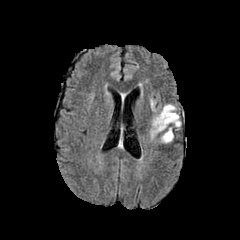
FLAIR MRI.
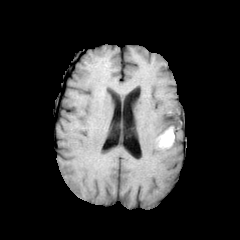
Same slice, T1-weighted MR image.
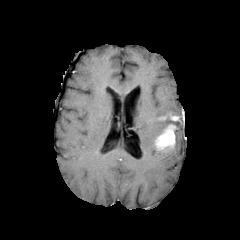
Post-contrast T1-weighted MR.
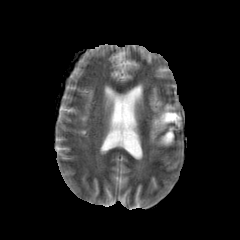
T2-weighted magnetic resonance.
edema:
  - 149:99:182:144
non-enhancing_tumor_core:
  - 155:134:174:148
enhancing_tumor:
  - 158:114:179:120
  - 160:126:174:143